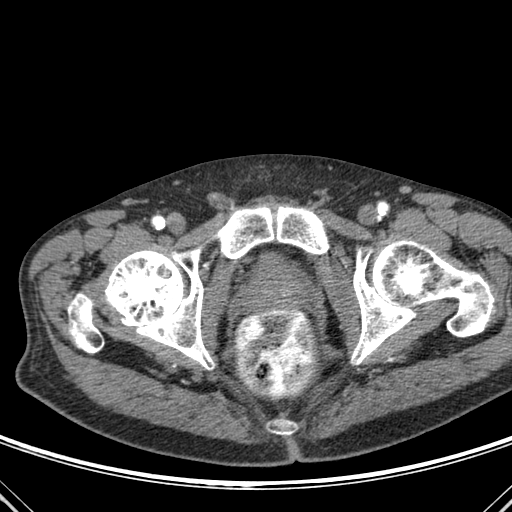
Computed tomography
- bone: box=[352, 239, 494, 364]; box=[100, 246, 212, 369]; box=[274, 420, 292, 434]; box=[211, 206, 329, 259]; box=[68, 293, 109, 352]